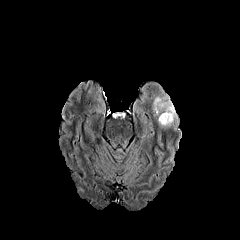
FLAIR MRI.
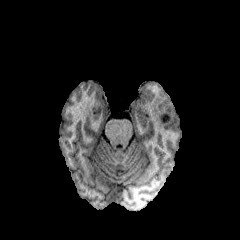
T1-weighted MR image.
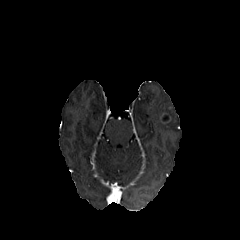
Post-contrast T1-weighted MR image.
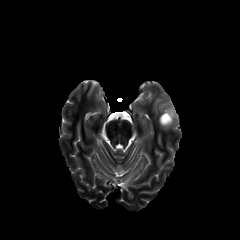
Same slice, T2-weighted MRI.
Head, 240x240 px
Enhancing tumor: bounding box left=159, top=113, right=171, bottom=124.
Edema: bounding box left=139, top=110, right=151, bottom=133; left=142, top=84, right=180, bottom=131.